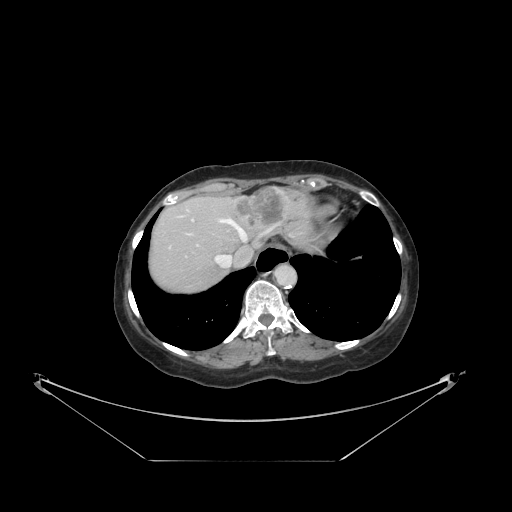 512x512; CT slice; Abdomen
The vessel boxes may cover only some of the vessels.
4 hepatic vessel regions are bounded by rect(192, 218, 193, 220); rect(215, 248, 251, 267); rect(185, 233, 189, 234); rect(216, 217, 246, 241). The liver tumor is located at rect(232, 189, 286, 231).